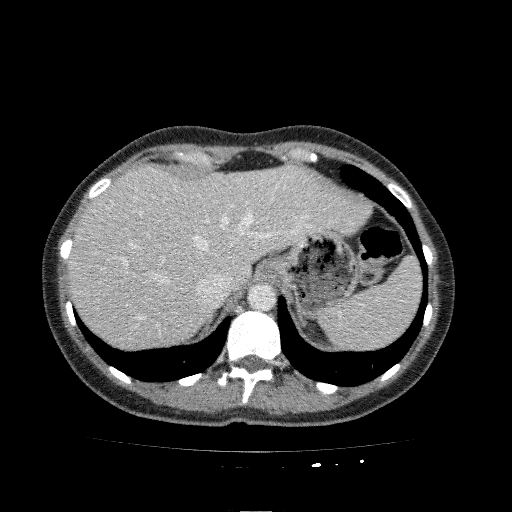 512x512 px | CT slice | Abdomen
<segmentation>
  <liver>bbox=[68, 165, 371, 348]</liver>
</segmentation>